CT scan slice, Field of view 369 mm wide, 0.80 mm slice spacing, Liver 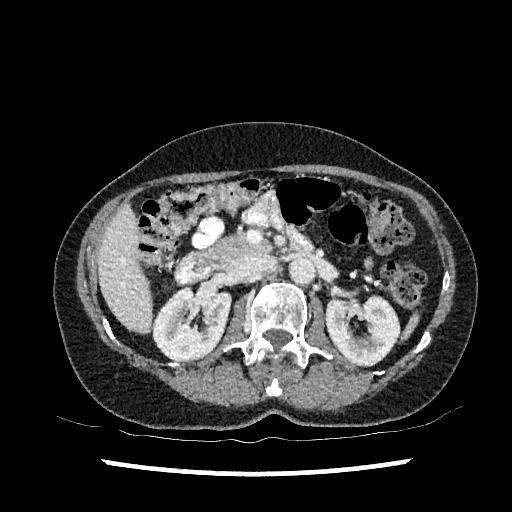 liver:
  - x1=99 y1=204 x2=151 y2=333
kidney:
  - x1=154 y1=281 x2=230 y2=360
  - x1=326 y1=297 x2=399 y2=365